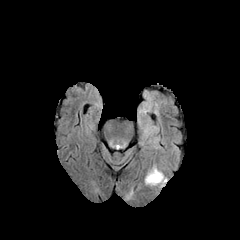
FLAIR magnetic resonance.
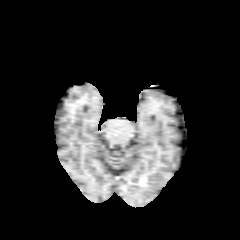
T1-weighted MR image.
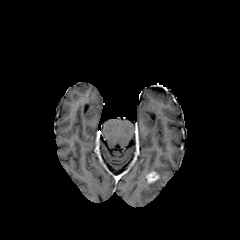
Same slice, post-contrast T1-weighted MR.
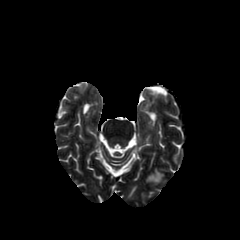
T2-weighted magnetic resonance.
Image size 240x240
The edema is bounded by x1=144 y1=164 x2=167 y2=187. The enhancing tumor lies within x1=146 y1=172 x2=159 y2=182.